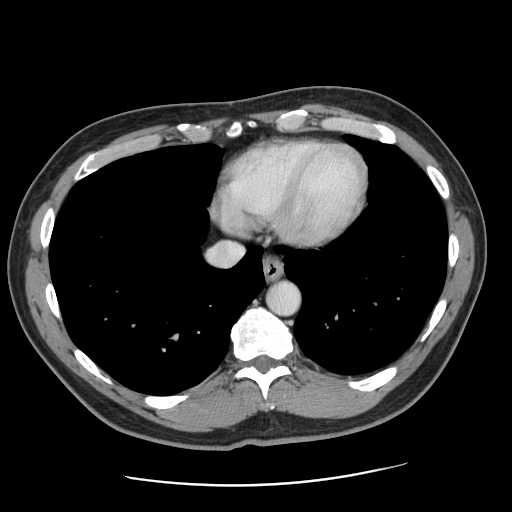
CT scan slice, Abdomen
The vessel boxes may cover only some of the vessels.
Hepatic vessel at region(235, 244, 240, 247); region(207, 244, 237, 265).